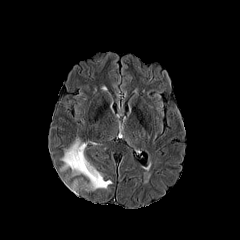
FLAIR MRI.
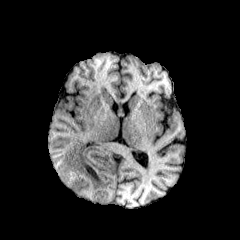
T1-weighted magnetic resonance.
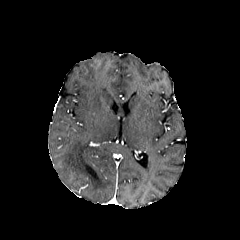
Post-contrast T1-weighted MR of the same slice.
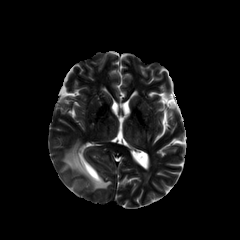
T2-weighted MR.
Image size 240x240.
Edema — <box>60,139,111,190</box>.